Abdomen; 512x512; Field of view 440x440 mm; Slice index 36; CT scan slice
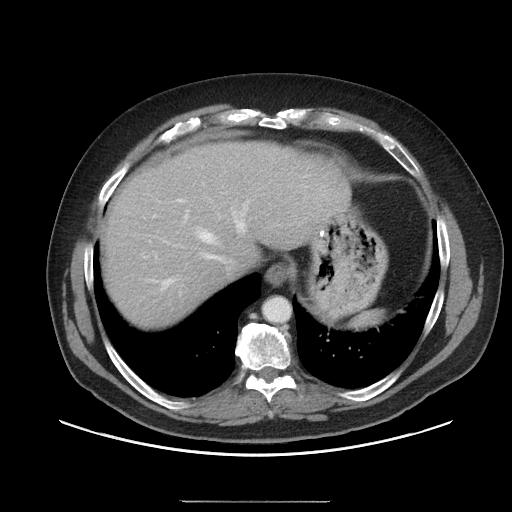

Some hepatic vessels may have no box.
{"hepatic_vessel": ["[153,215,155,217]", "[162,279,174,289]", "[177,199,183,201]", "[243,206,246,213]", "[184,215,187,218]", "[197,230,219,245]", "[234,214,244,232]", "[205,253,231,263]"]}